FLAIR MR.
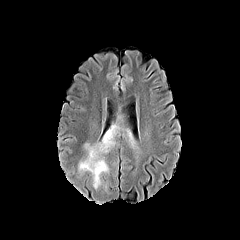
T1-weighted magnetic resonance.
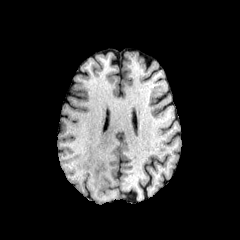
Post-contrast T1-weighted MR image.
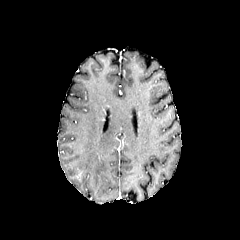
T2-weighted magnetic resonance.
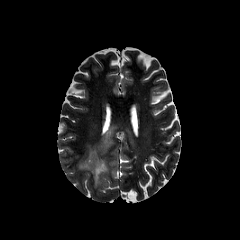
Findings:
- edema: <box>99,129,112,151</box>, <box>79,143,106,188</box>